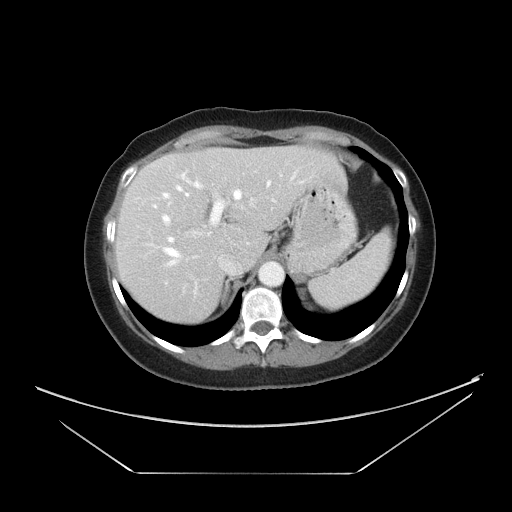
Computed tomography.
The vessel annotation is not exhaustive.
Segmented structures:
- hepatic vessel (most prominent 15 of 21): 234, 190, 241, 199; 163, 193, 168, 197; 193, 232, 195, 235; 203, 197, 228, 227; 162, 215, 169, 223; 218, 256, 236, 275; 250, 198, 253, 205; 181, 172, 201, 187; 163, 248, 180, 265; 177, 186, 181, 190; 293, 173, 295, 177; 168, 237, 173, 241; 185, 193, 188, 195; 153, 204, 155, 207; 267, 181, 270, 184
- liver tumor: 220, 183, 231, 194